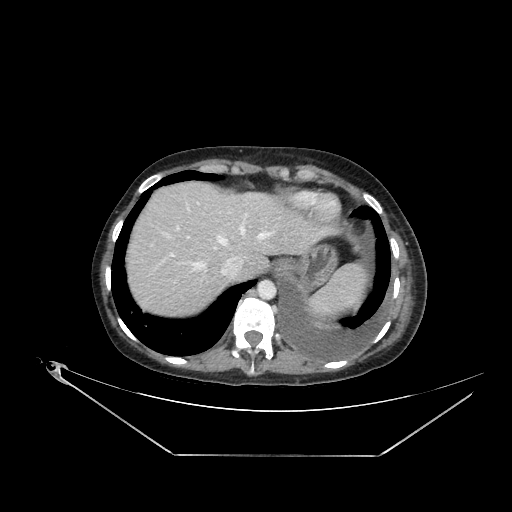

Liver | Computed tomography
• liver: rect(132, 183, 319, 315)